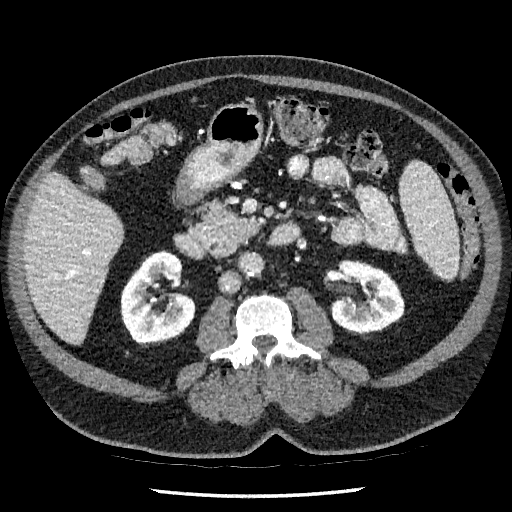 Abdomen. Computed tomography.
2 liver regions are bounded by [102,141,136,163], [24,173,123,343]. 2 kidney regions appear at [329,261,403,332], [121,252,194,342].